CT image | Image size 512x512

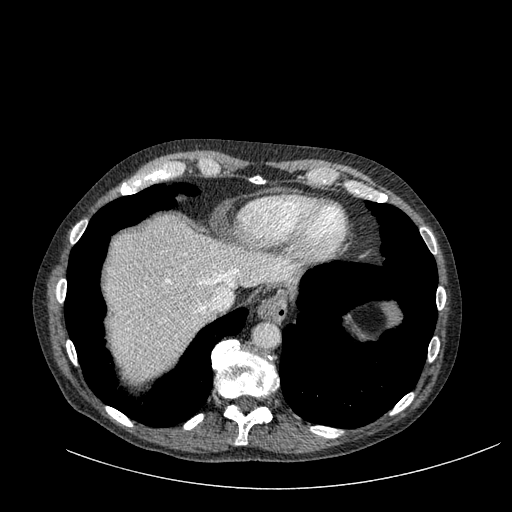

Liver: 106,215,299,380.